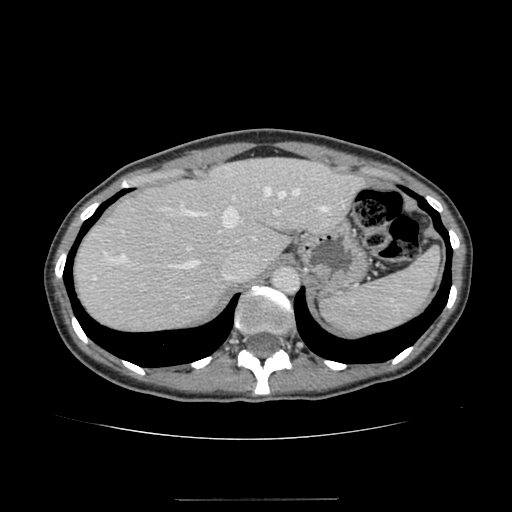
Liver; CT scan slice
The liver is at {"x1": 76, "y1": 158, "x2": 366, "y2": 333}.